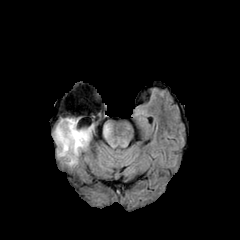
FLAIR MR.
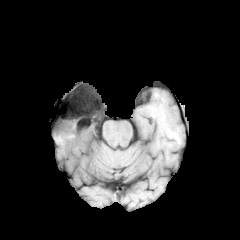
T1-weighted MR image of the same slice.
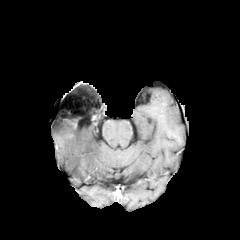
Post-contrast T1-weighted MRI.
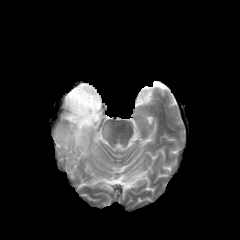
T2-weighted magnetic resonance of the same slice.
Head.
Edema at bbox(54, 118, 94, 164); bbox(103, 126, 109, 137).